Slice 112 of 155, 240x240
FLAIR MR image.
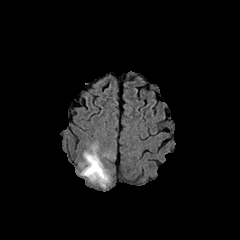
T1-weighted MR image.
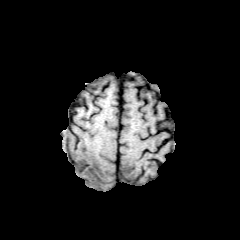
Post-contrast T1-weighted MR.
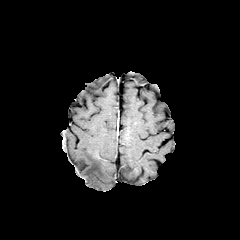
T2-weighted MR image.
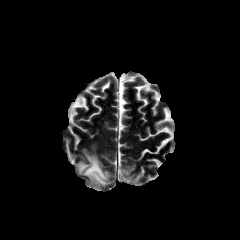
- edema: box=[78, 144, 114, 188]